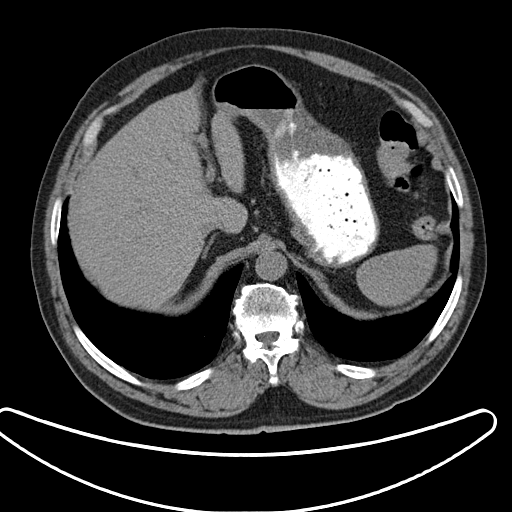
CT
<segmentation>
  <spleen>[x1=359, y1=246, x2=435, y2=303]</spleen>
</segmentation>